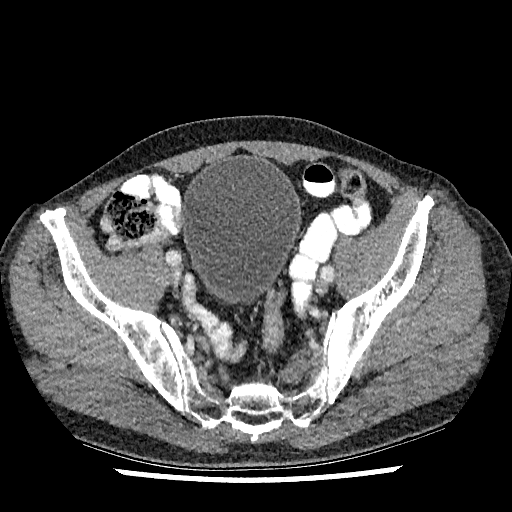 CT slice. Urinary bladder — <box>181,157,298,304</box>.